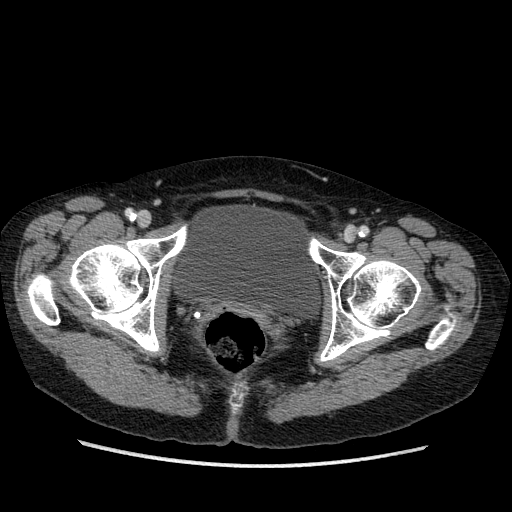
Lower abdomen. CT scan slice. urinary bladder: box(171, 204, 324, 321)